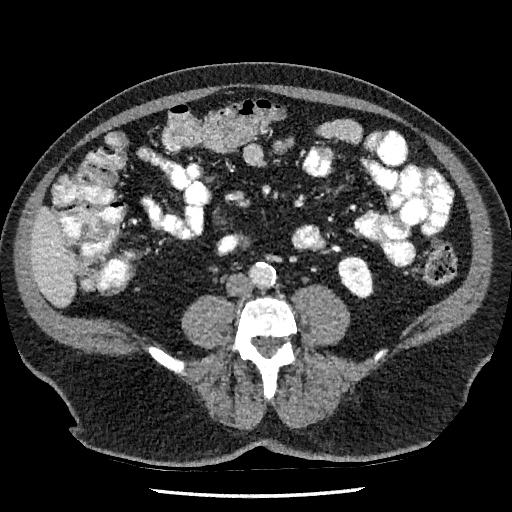

Computed tomography; Liver
The kidney is bounded by 339,258,371,296. The liver is at 31,207,77,307.